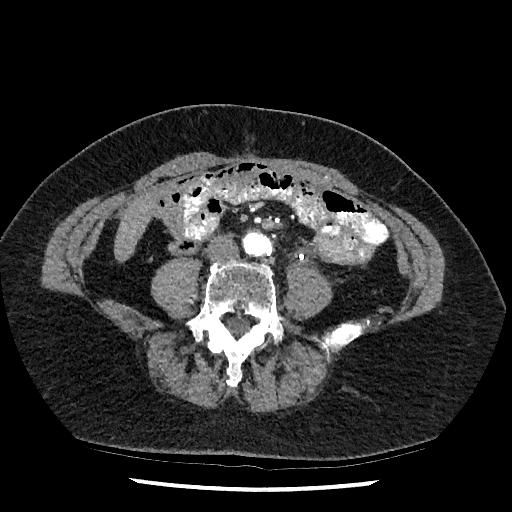

CT. Image size 512x512.

Liver: bounding box rect(115, 201, 152, 259).